Computed tomography, Slice 656/685
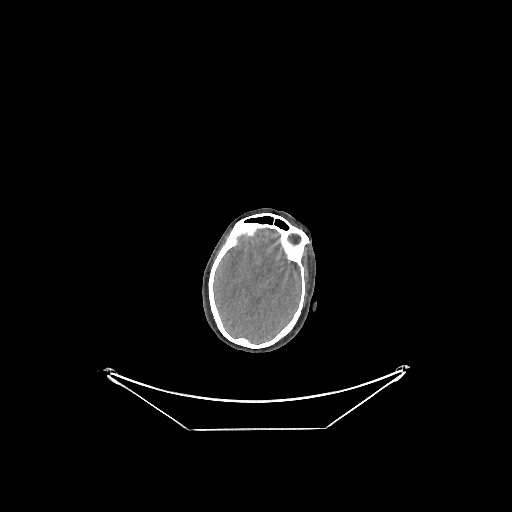

The brain is at 213 228 301 344.